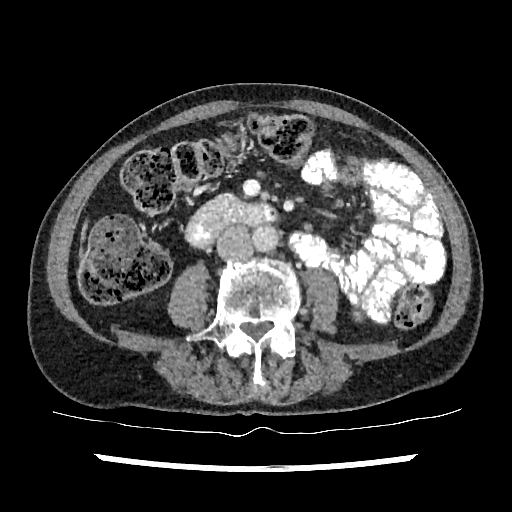
Image size 512x512. Computed tomography.

Liver = [81, 223, 88, 238].